Computed tomography | Slice index 86

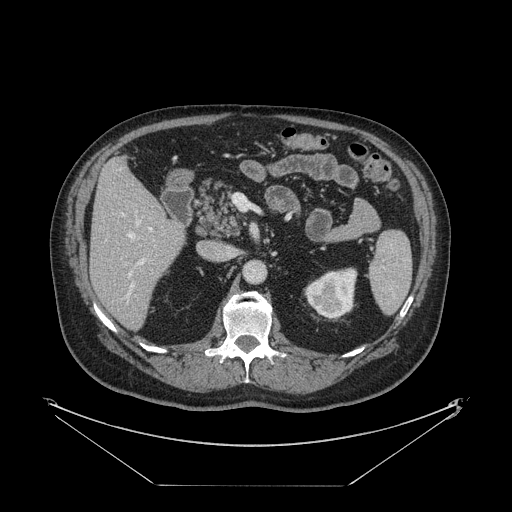

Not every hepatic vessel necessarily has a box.
4 hepatic vessel regions are located at left=148, top=227, right=151, bottom=229; left=136, top=260, right=142, bottom=264; left=121, top=213, right=123, bottom=214; left=128, top=270, right=131, bottom=276.